FLAIR MR image.
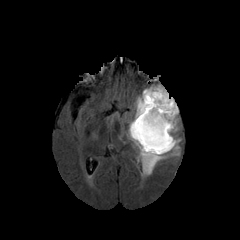
T1-weighted MRI.
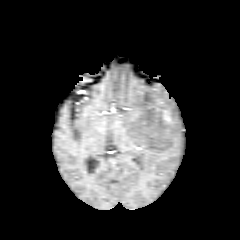
Post-contrast T1-weighted magnetic resonance.
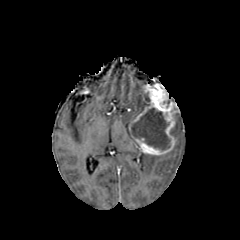
T2-weighted MRI.
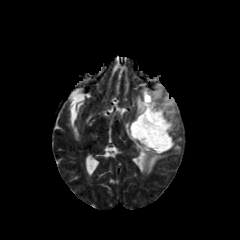
Brain. 240x240 px.
enhancing tumor: [129, 84, 178, 155] | edema: [171, 120, 179, 136], [133, 91, 142, 120], [139, 138, 181, 174] | non-enhancing tumor core: [131, 108, 170, 149], [141, 94, 150, 111]